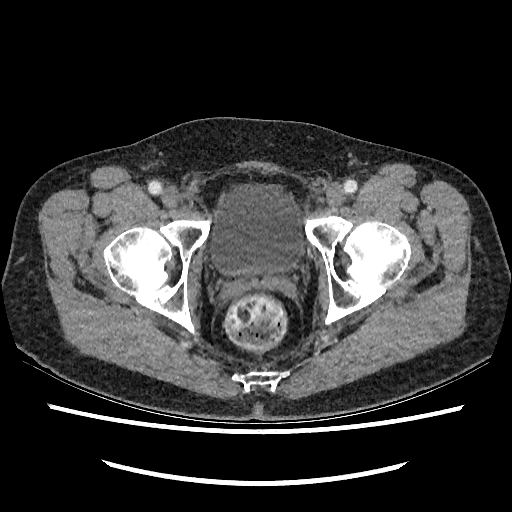
CT slice; Pelvis

Urinary bladder at 208 183 311 277.